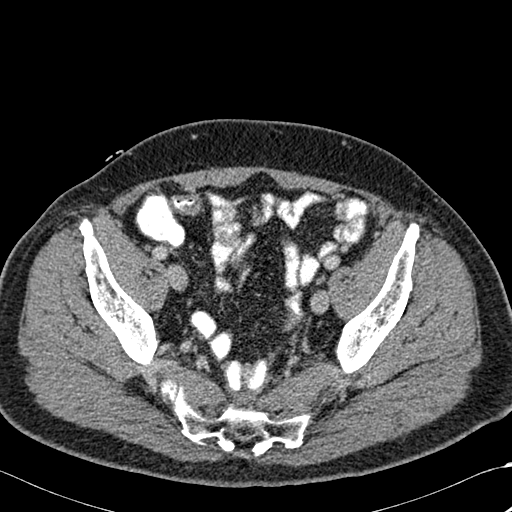

CT image
bone: x1=80, y1=219, x2=156, y2=365; x1=162, y1=381, x2=309, y2=455; x1=337, y1=223, x2=418, y2=373